MR; 320x320 px

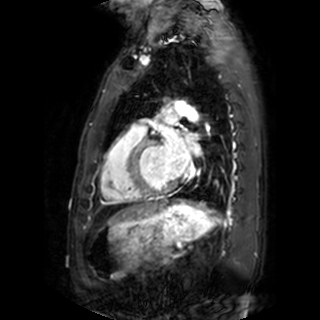 3 left atrium regions appear at [163, 129, 189, 175], [188, 133, 195, 140], [166, 115, 174, 122].